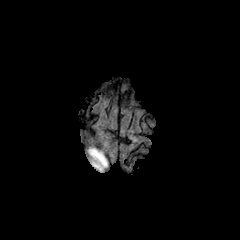
FLAIR magnetic resonance.
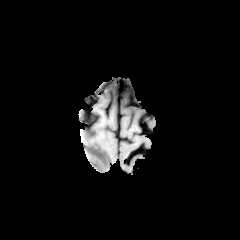
T1-weighted MRI.
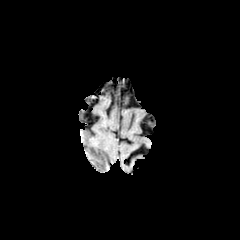
Post-contrast T1-weighted MR image.
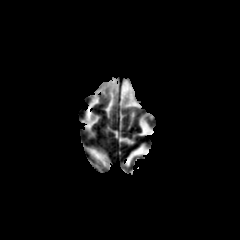
T2-weighted magnetic resonance.
Head
The edema is located at 88,147,107,170.